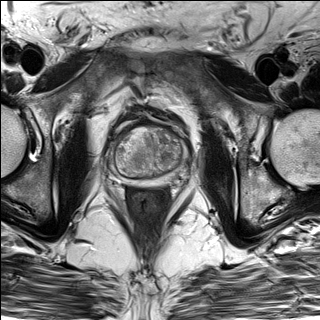
T2-weighted MR image.
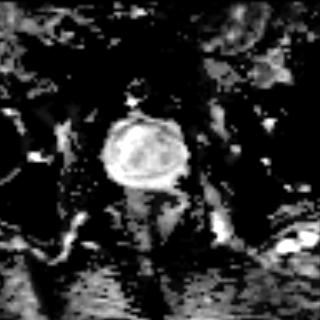
ADC MRI of the same slice.
320x320 px; Prostate
The prostate peripheral zone is located at (x1=108, y1=133, x2=188, y2=186). The prostate transition zone is located at (x1=115, y1=126, x2=182, y2=179).